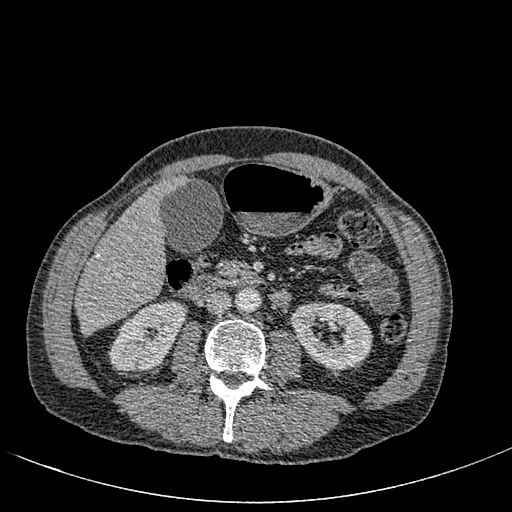 CT.

Liver at 76 176 186 333.
Kidney at 291 303 371 370, 109 301 185 370.